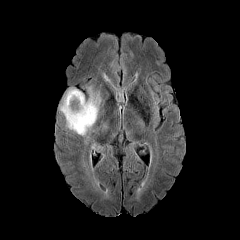
FLAIR magnetic resonance.
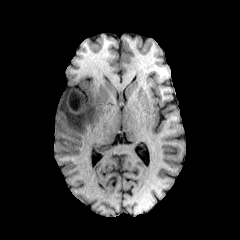
T1-weighted MR image.
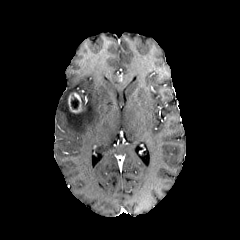
Post-contrast T1-weighted magnetic resonance of the same slice.
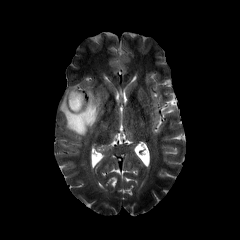
T2-weighted MRI.
Brain.
edema: (56,86,100,138) | enhancing tumor: (67,92,85,113) | non-enhancing tumor core: (70,98,78,109)